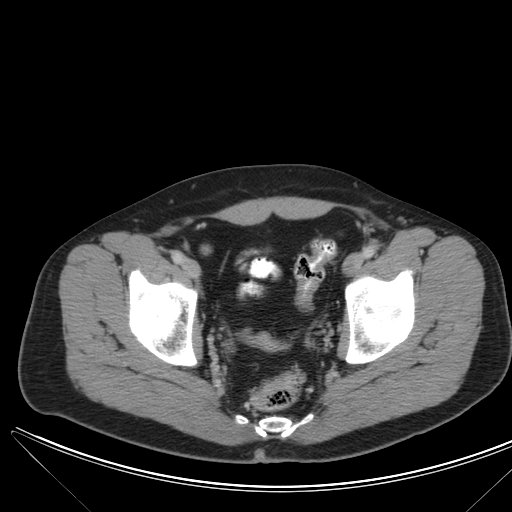 CT scan slice
<segmentation>
  <colon_tumor>[252, 376, 295, 410]</colon_tumor>
</segmentation>